Computed tomography; Abdomen 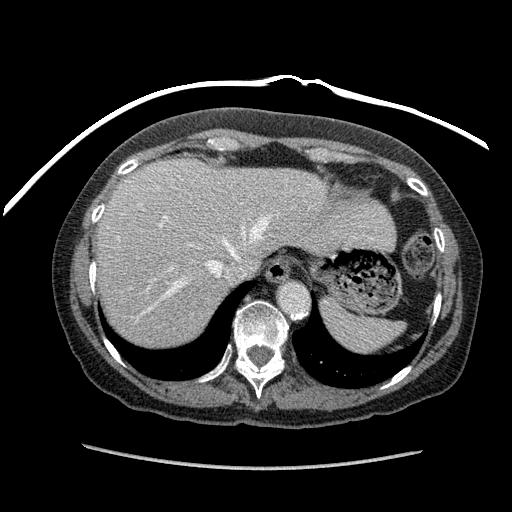
{
  "liver": [
    "95, 159, 394, 348"
  ]
}